Computed tomography. Field of view 461 mm wide, 5.00 mm slice spacing. Liver. 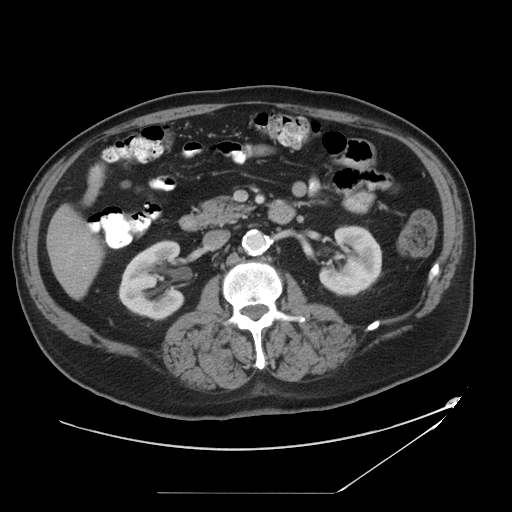 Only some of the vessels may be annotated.
6 hepatic vessel regions appear at [x1=69, y1=249, x2=73, y2=252], [x1=68, y1=262, x2=71, y2=265], [x1=91, y1=252, x2=95, y2=258], [x1=64, y1=235, x2=66, y2=237], [x1=84, y1=267, x2=86, y2=269], [x1=81, y1=231, x2=90, y2=243].